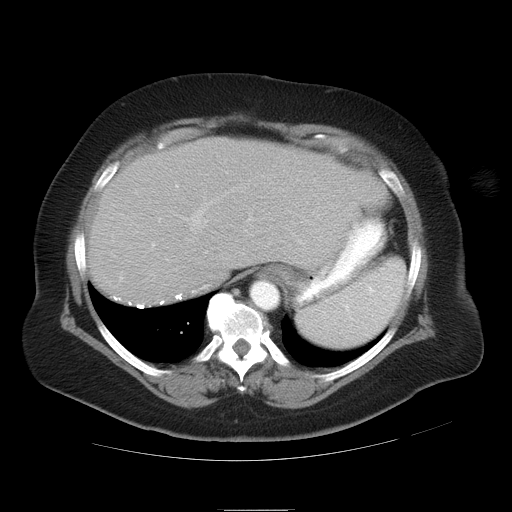
Computed tomography
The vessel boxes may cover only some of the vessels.
{
  "hepatic_vessel": [
    "left=192, top=290, right=195, bottom=291",
    "left=183, top=201, right=213, bottom=231",
    "left=247, top=215, right=253, bottom=221",
    "left=158, top=218, right=160, bottom=221",
    "left=151, top=242, right=155, bottom=248",
    "left=175, top=184, right=178, bottom=187"
  ]
}